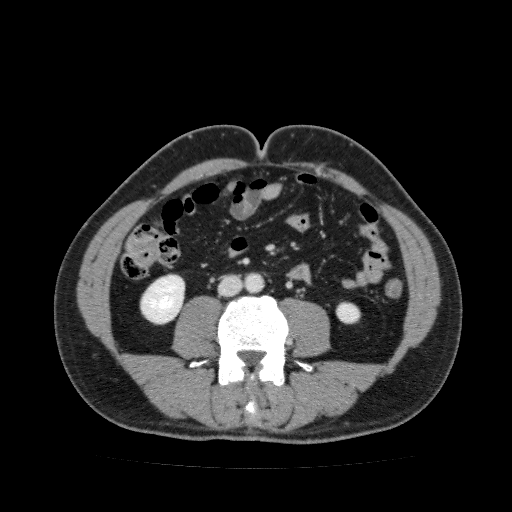
512x512; CT
Kidney: bounding box [337, 303, 359, 322], [141, 275, 184, 323].